Brain
FLAIR magnetic resonance.
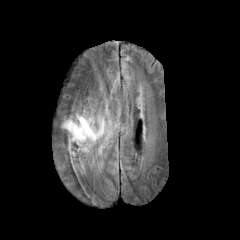
T1-weighted magnetic resonance.
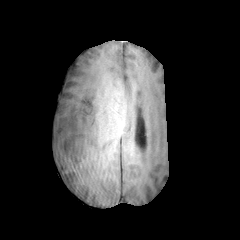
Post-contrast T1-weighted MRI.
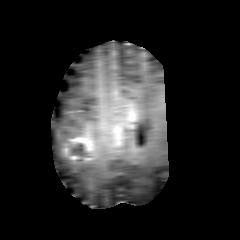
T2-weighted MR.
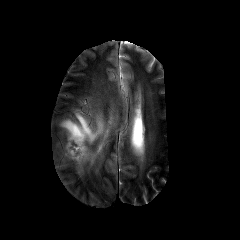
<segmentation>
  <edema>(x1=61, y1=110, x2=104, y2=142)</edema>
  <non-enhancing_tumor_core>(x1=64, y1=141, x2=96, y2=162)</non-enhancing_tumor_core>
  <enhancing_tumor>(x1=71, y1=138, x2=93, y2=151)</enhancing_tumor>
</segmentation>